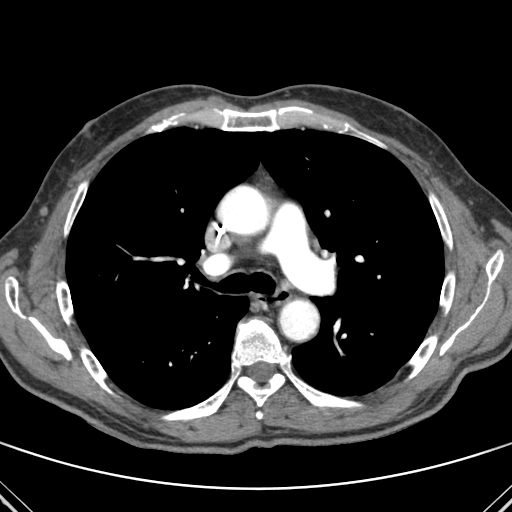
CT image. Chest. Bone at bbox(429, 194, 452, 248); bbox(213, 106, 309, 131); bbox(337, 123, 349, 132); bbox(162, 319, 361, 420); bbox(366, 136, 382, 146); bbox(5, 277, 26, 318); bbox(56, 281, 72, 324); bbox(149, 126, 162, 131); bbox(440, 272, 454, 313); bbox(486, 251, 503, 285); bbox(440, 293, 487, 355); bbox(81, 348, 112, 393); bbox(28, 317, 71, 359); bbox(64, 181, 86, 235); bbox(409, 335, 437, 378).
Lung at bbox(66, 127, 443, 409).